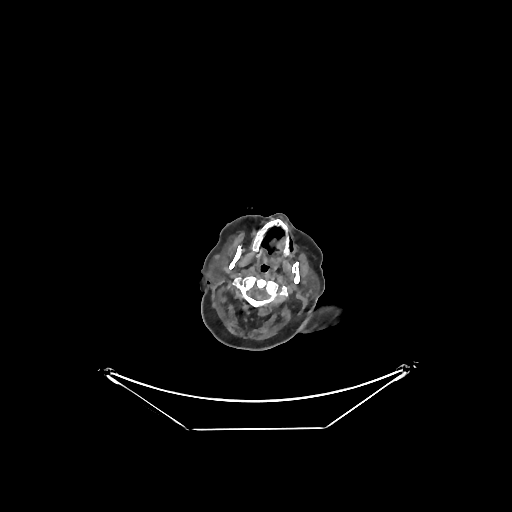

512x512 px, Brain, CT

<segmentation>
  <brain>box=[249, 290, 262, 297]</brain>
</segmentation>